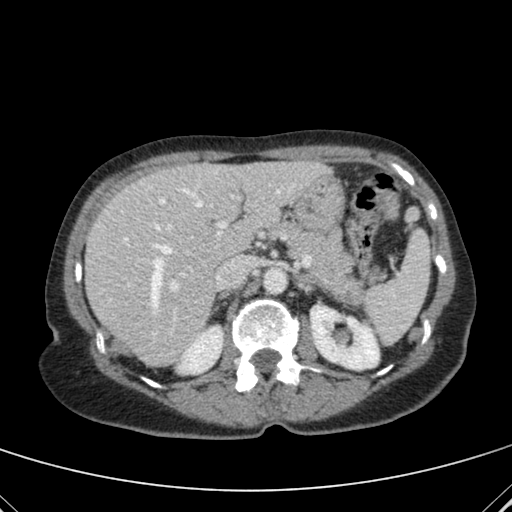 Computed tomography, Liver

2 kidney regions are located at 178,327,220,372; 311,306,378,365. The liver is bounded by 85,161,329,364.